CT, Liver, 512x512 px

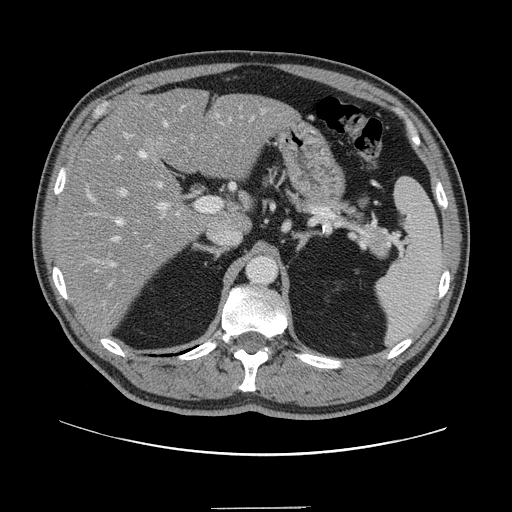
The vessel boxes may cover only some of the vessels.
Annotated regions:
• hepatic vessel (top 15 of 17): <box>114,218,123,225</box>, <box>125,134,132,137</box>, <box>164,122,167,126</box>, <box>109,263,115,265</box>, <box>252,117,253,119</box>, <box>120,190,126,195</box>, <box>117,156,120,158</box>, <box>158,182,162,187</box>, <box>114,237,119,240</box>, <box>140,152,146,157</box>, <box>88,190,94,200</box>, <box>158,204,167,219</box>, <box>91,259,98,261</box>, <box>196,204,219,212</box>, <box>216,115,218,118</box>